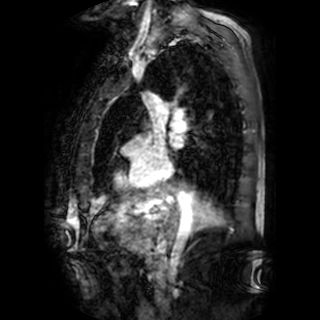
Heart. MR image.

<segmentation>
  <left_atrium>l=171, t=136, r=182, b=147</left_atrium>
</segmentation>